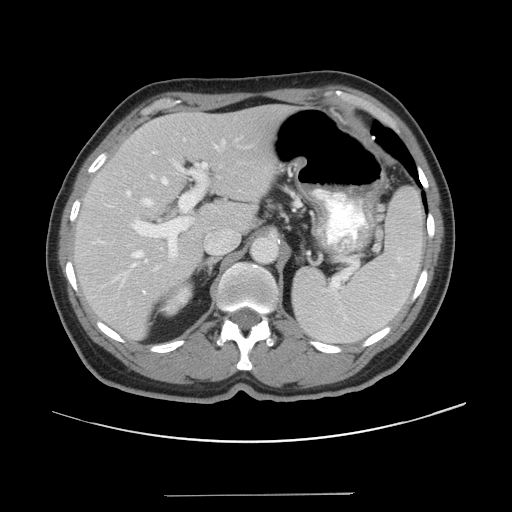

CT
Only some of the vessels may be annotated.
The largest 15 hepatic vessel regions (of 16) are located at l=221, t=140, r=225, b=145; l=173, t=161, r=207, b=212; l=143, t=199, r=152, b=206; l=162, t=178, r=167, b=184; l=132, t=250, r=143, b=257; l=154, t=266, r=159, b=270; l=127, t=191, r=130, b=196; l=214, t=145, r=218, b=148; l=151, t=175, r=154, b=178; l=144, t=259, r=147, b=262; l=219, t=165, r=221, b=166; l=113, t=273, r=127, b=286; l=152, t=151, r=155, b=153; l=131, t=216, r=193, b=257; l=131, t=264, r=135, b=266.